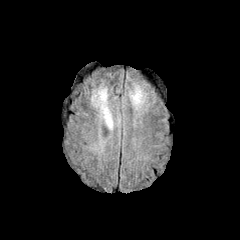
FLAIR MRI.
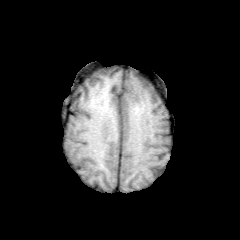
T1-weighted magnetic resonance.
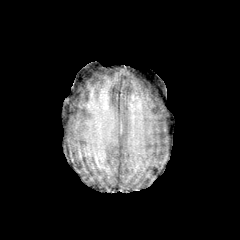
Post-contrast T1-weighted MR.
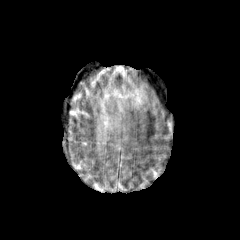
Same slice, T2-weighted MR image.
Edema — left=98, top=89, right=112, bottom=129; left=128, top=87, right=143, bottom=105.